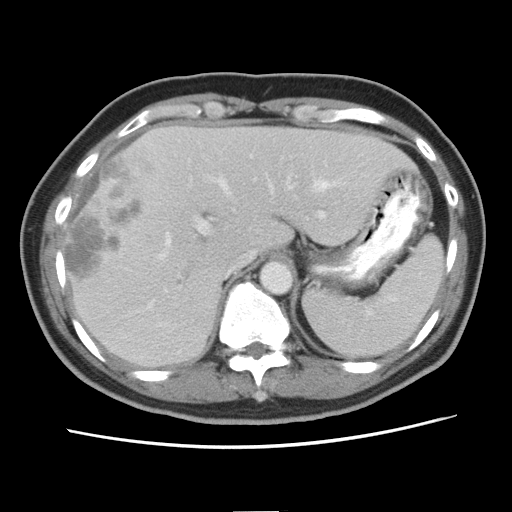

512x512 px, CT scan slice
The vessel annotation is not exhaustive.
14 hepatic vessel regions appear at l=147, t=301, r=153, b=308; l=165, t=233, r=170, b=245; l=158, t=254, r=165, b=259; l=313, t=180, r=341, b=191; l=197, t=221, r=206, b=233; l=209, t=177, r=229, b=195; l=158, t=324, r=160, b=326; l=249, t=155, r=251, b=157; l=268, t=182, r=272, b=191; l=178, t=287, r=179, b=289; l=324, t=163, r=325, b=164; l=164, t=289, r=166, b=291; l=287, t=177, r=292, b=189; l=318, t=212, r=324, b=217. The liver tumor appears at l=66, t=155, r=143, b=282.